Image width 360 mm, 512x512 px, CT slice

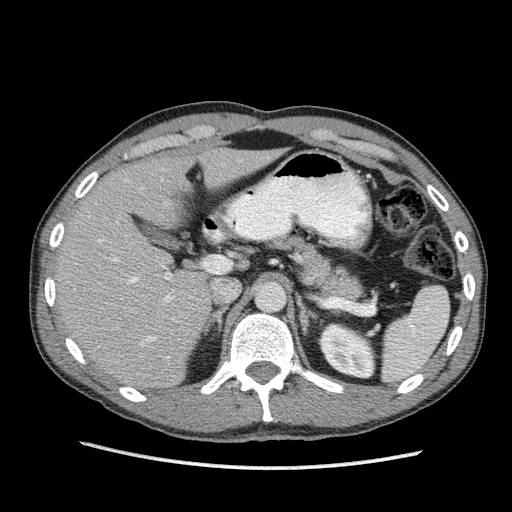

{
  "kidney": [
    "region(321, 325, 372, 377)"
  ],
  "liver": [
    "region(50, 146, 290, 390)"
  ]
}